FLAIR MRI.
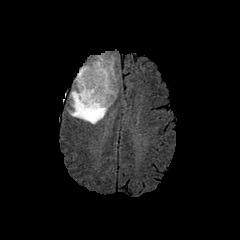
T1-weighted MRI.
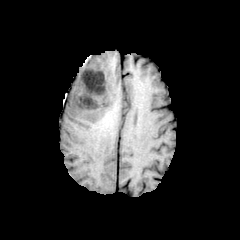
Post-contrast T1-weighted magnetic resonance.
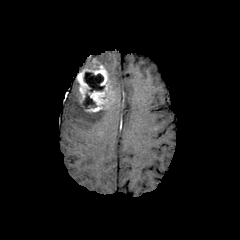
T2-weighted MR image.
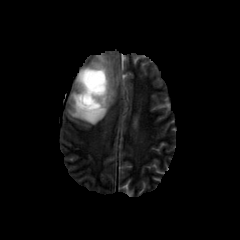
Image size 240x240; Brain
Edema = <box>67,55,115,125</box>.
Non-enhancing tumor core = <box>84,72,104,91</box>, <box>80,95,95,108</box>.
Enhancing tumor = <box>76,59,111,112</box>.